CT slice, Field of view 393x393 mm 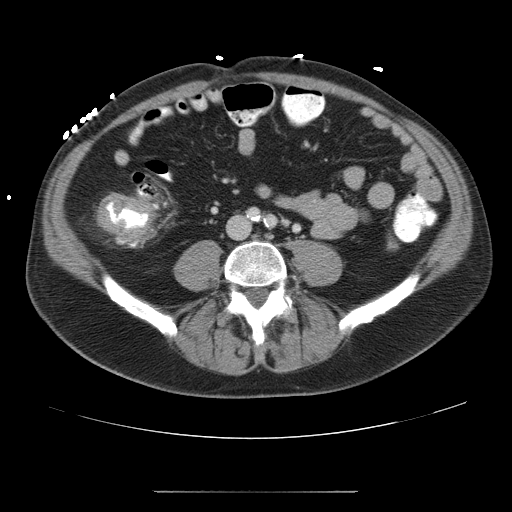 • colon tumor: 98,194,156,240